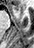

MRI; Image size 34x48
Segmented structures:
• anterior hippocampus: region(13, 6, 18, 11)